Abdomen; CT; Slice index 336; Field of view 350x350 mm; Image size 512x512
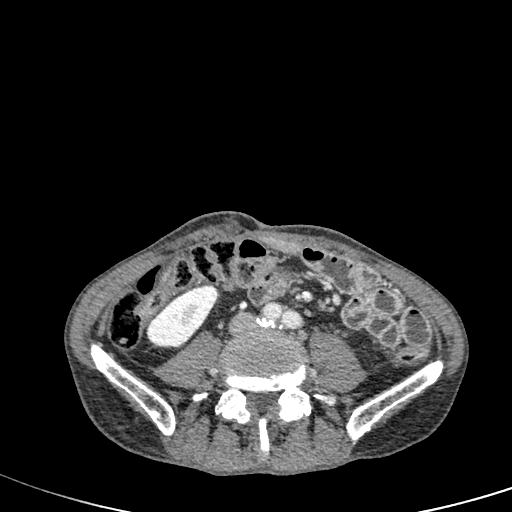

liver: 162 267 170 281 | kidney: 147 286 217 346